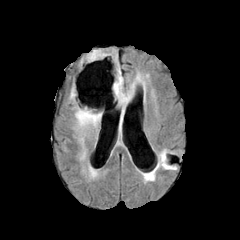
FLAIR MRI.
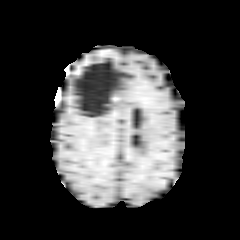
T1-weighted MR.
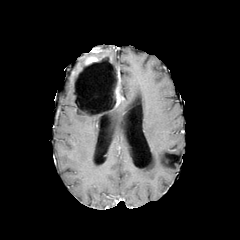
Same slice, post-contrast T1-weighted MR image.
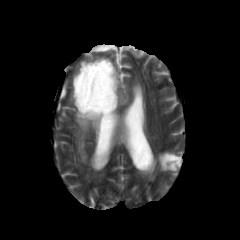
T2-weighted MR.
enhancing_tumor:
  - [x1=115, y1=67, x2=123, y2=103]
  - [x1=87, y1=55, x2=98, y2=62]
non-enhancing_tumor_core:
  - [x1=119, y1=70, x2=122, y2=95]
  - [x1=74, y1=71, x2=118, y2=115]
edema:
  - [x1=69, y1=88, x2=103, y2=139]
  - [x1=115, y1=70, x2=141, y2=139]
  - [x1=80, y1=148, x2=86, y2=160]
  - [x1=158, y1=150, x2=173, y2=171]